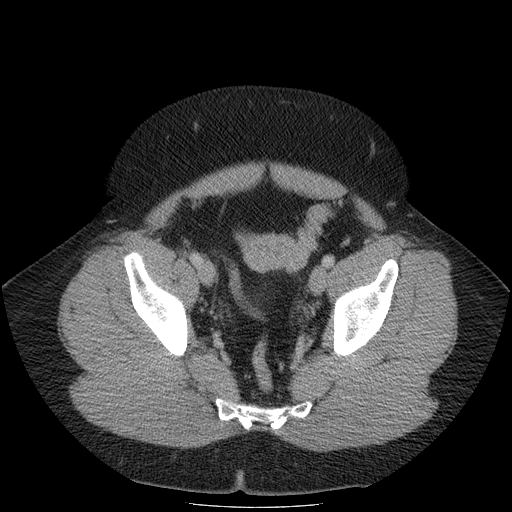
Computed tomography
{"colon_tumor": ["box=[244, 235, 295, 271]"]}